Field of view 408 mm wide, 5.00 mm slice spacing, 512x512 px, CT, Slice index 7
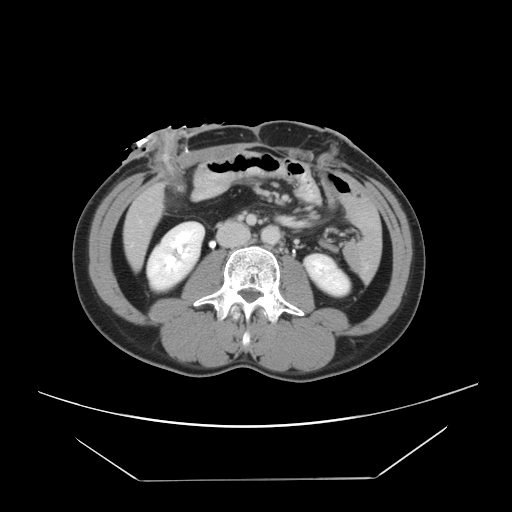
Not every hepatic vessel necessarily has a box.
• hepatic vessel: [x1=139, y1=220, x2=141, y2=223], [x1=149, y1=209, x2=151, y2=210], [x1=130, y1=243, x2=133, y2=247]